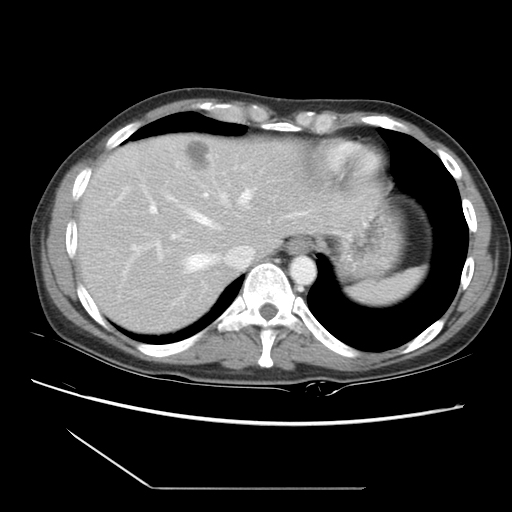
CT image

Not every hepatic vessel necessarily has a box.
The liver tumor lies within <bbox>184, 141, 211, 170</bbox>. The principal 15 hepatic vessel regions (of 17) are located at <bbox>115, 188, 129, 203</bbox>, <bbox>123, 240, 162, 277</bbox>, <bbox>186, 209, 220, 229</bbox>, <bbox>141, 185, 156, 214</bbox>, <bbox>224, 246, 253, 268</bbox>, <bbox>180, 296, 183, 298</bbox>, <bbox>220, 193, 226, 204</bbox>, <bbox>170, 233, 182, 239</bbox>, <bbox>203, 192, 208, 196</bbox>, <bbox>287, 212, 308, 217</bbox>, <bbox>185, 255, 217, 272</bbox>, <bbox>210, 156, 216, 160</bbox>, <bbox>166, 195, 175, 201</bbox>, <bbox>238, 188, 252, 208</bbox>, <bbox>234, 166, 244, 169</bbox>.